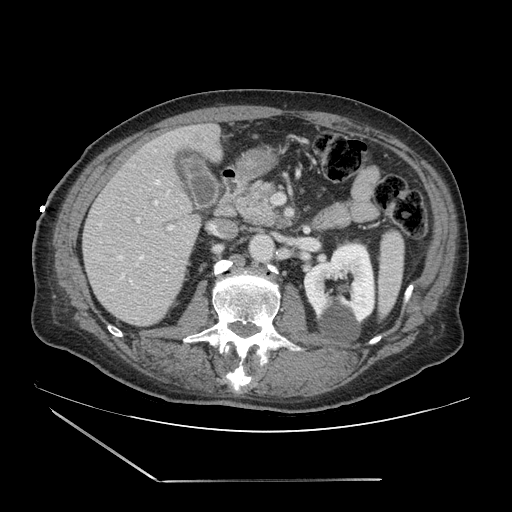
Computed tomography, Abdomen

Pancreas: bounding box <box>240,187,285,226</box>.
Pancreatic tumor: bounding box <box>255,183,273,198</box>.